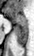

34x56 px. Magnetic resonance.
* posterior hippocampus: 15,23,27,45
* anterior hippocampus: 6,8,27,22